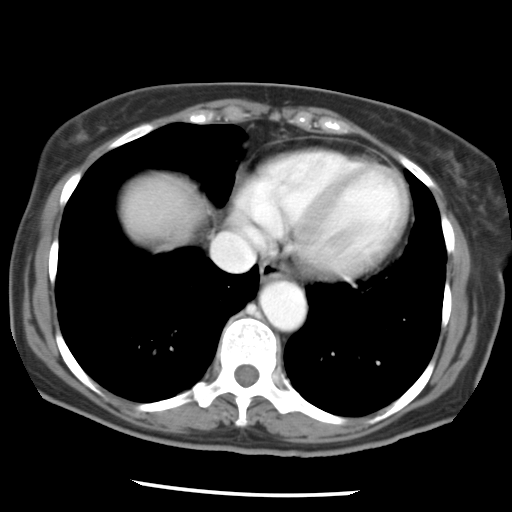

512x512 px; CT slice

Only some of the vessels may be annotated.
hepatic vessel: <box>213,228,253,269</box>